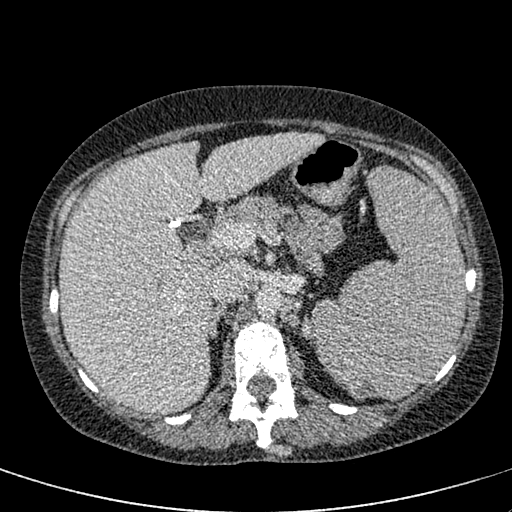
Computed tomography, Image size 512x512
liver:
  - <bbox>59, 133, 323, 413</bbox>
kidney:
  - <bbox>302, 318, 312, 337</bbox>